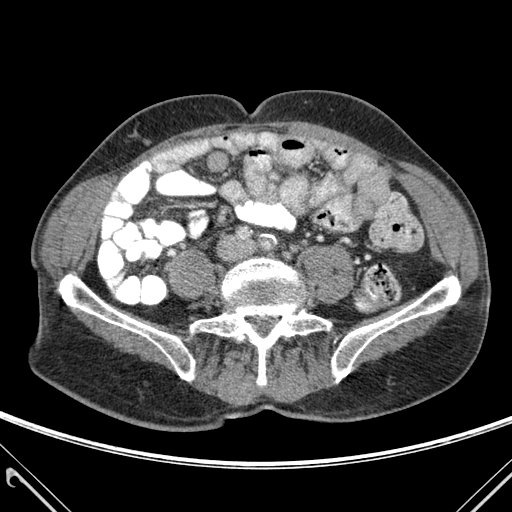
CT
3 bone regions appear at rect(190, 258, 331, 385); rect(331, 276, 460, 382); rect(59, 274, 194, 380).